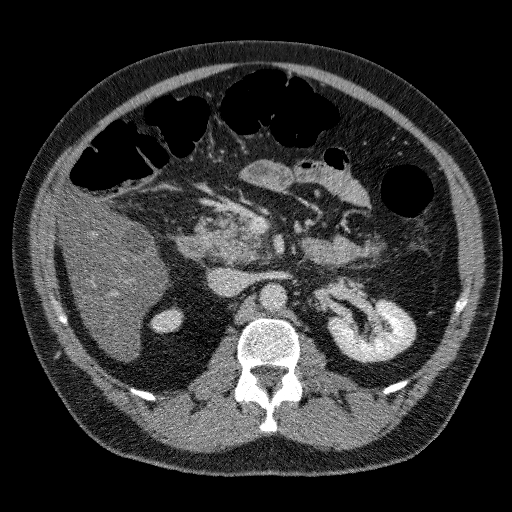

Liver | CT
kidney: [x1=153, y1=312, x2=178, y2=329], [x1=330, y1=301, x2=414, y2=360] | liver: [x1=57, y1=190, x2=166, y2=359] | hepatic lesion: [x1=120, y1=224, x2=152, y2=257]